FLAIR MR.
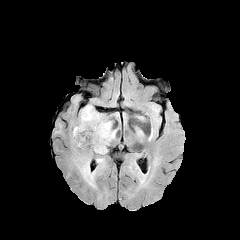
T1-weighted MRI.
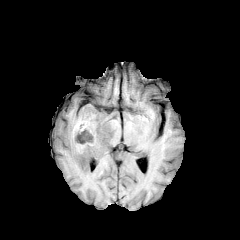
Post-contrast T1-weighted MR.
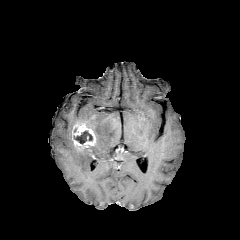
T2-weighted MR image.
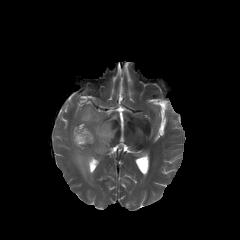
240x240. Head.
The enhancing tumor is at [x1=72, y1=122, x2=96, y2=150]. The non-enhancing tumor core is at [x1=74, y1=131, x2=92, y2=143]. 2 edema regions are bounded by [x1=79, y1=104, x2=117, y2=154], [x1=74, y1=154, x2=105, y2=188].